Slice index 70 | Image size 240x240 | Field of view 240 mm wide, 1.00 mm slice spacing
FLAIR magnetic resonance.
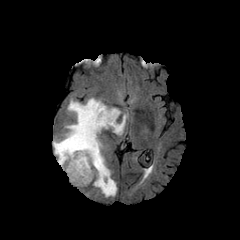
T1-weighted magnetic resonance.
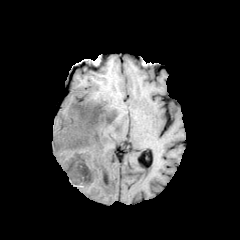
Post-contrast T1-weighted MR.
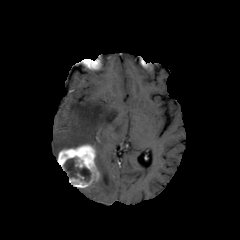
T2-weighted magnetic resonance.
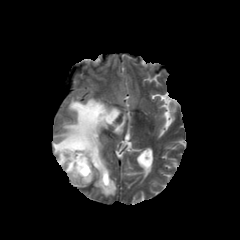
The non-enhancing tumor core lies within left=65, top=159, right=90, bottom=180. The edema is bounded by left=52, top=97, right=128, bottom=197. The enhancing tumor appears at left=57, top=144, right=100, bottom=187.